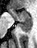 MRI slice. Medial temporal lobe. {"anterior_hippocampus": ["rect(7, 7, 31, 20)"], "posterior_hippocampus": ["rect(18, 21, 31, 30)"]}